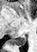

Medial temporal lobe. Magnetic resonance. Image size 37x52.
Segmented structures:
• posterior hippocampus: [10, 35, 25, 45]